MRI | Heart | Slice 86/110

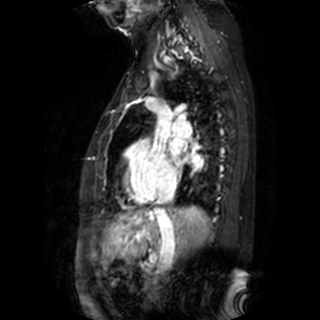 Left atrium = left=192, top=155, right=201, bottom=165; left=169, top=140, right=182, bottom=155.